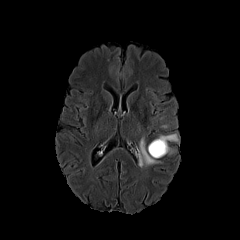
FLAIR MR.
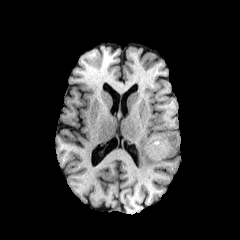
T1-weighted MR.
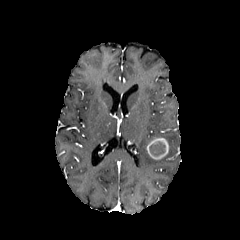
Post-contrast T1-weighted MR image of the same slice.
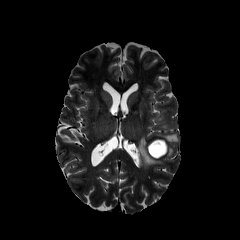
T2-weighted MRI.
Brain
non-enhancing tumor core: 149,140,165,156 | enhancing tumor: 146,136,169,159 | edema: 159,133,178,142; 138,136,162,167